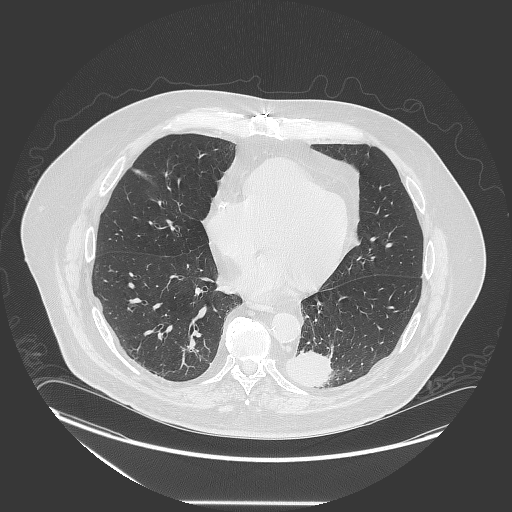
512x512; Chest; CT slice
lung tumor: bbox=[286, 343, 350, 388]